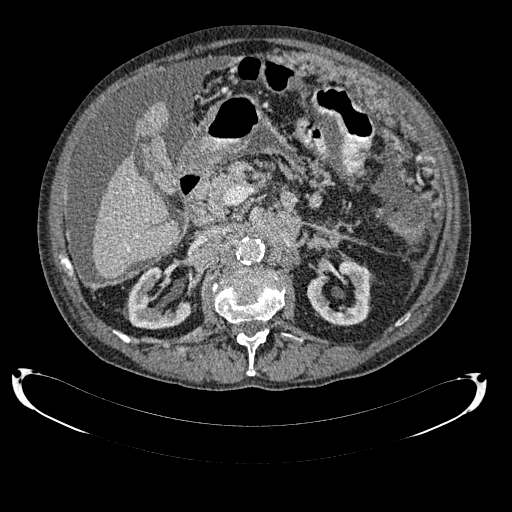 CT scan slice, 512x512 px
Kidney: bounding box <bbox>128, 267, 190, 328</bbox>, <bbox>307, 259, 369, 325</bbox>.
Liver: bounding box <bbox>88, 154, 179, 289</bbox>, <bbox>133, 102, 168, 152</bbox>.